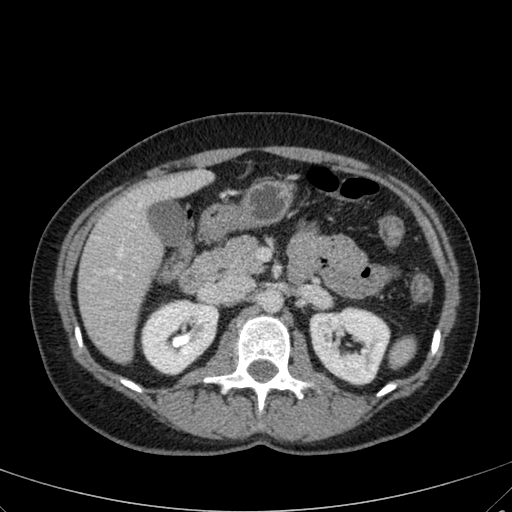

Abdomen | CT slice
The liver is bounded by box(78, 171, 210, 362). 2 kidney regions are located at box(311, 309, 388, 383); box(143, 302, 217, 373).